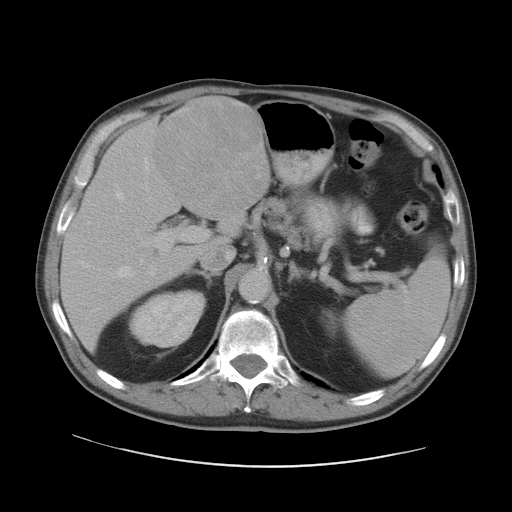

CT image; Abdomen
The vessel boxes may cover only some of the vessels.
Annotated regions:
- hepatic vessel: (x1=115, y1=191, x2=123, y2=200), (x1=146, y1=188, x2=147, y2=190), (x1=181, y1=228, x2=204, y2=241), (x1=116, y1=266, x2=132, y2=276), (x1=146, y1=198, x2=151, y2=201), (x1=144, y1=157, x2=148, y2=168), (x1=121, y1=210, x2=123, y2=211), (x1=135, y1=229, x2=175, y2=255), (x1=79, y1=260, x2=88, y2=266), (x1=147, y1=263, x2=155, y2=274)
- liver tumor: (x1=152, y1=96, x2=270, y2=219)